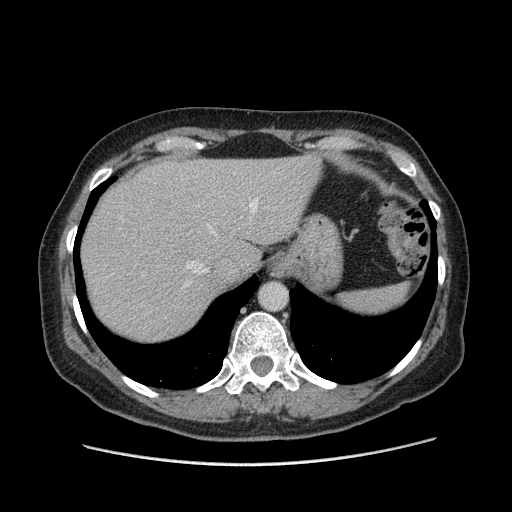
CT | 512x512 px

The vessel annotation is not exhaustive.
Segmented structures:
* hepatic vessel: <bbox>250, 200, 257, 213</bbox>, <bbox>207, 225, 217, 236</bbox>, <bbox>181, 280, 191, 289</bbox>, <bbox>184, 260, 208, 274</bbox>, <bbox>207, 192, 221, 194</bbox>